CT | Slice 84/99 | Abdomen

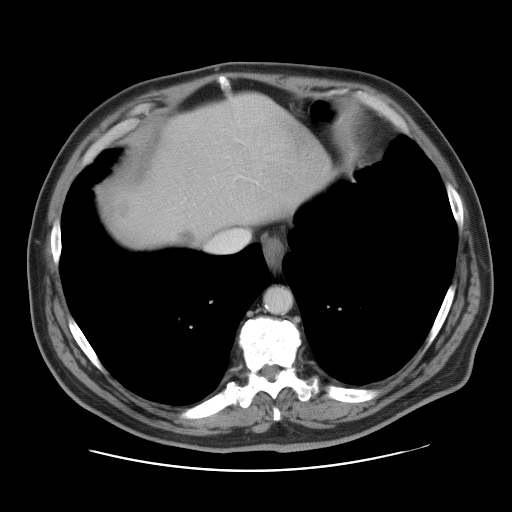
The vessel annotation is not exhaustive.
Liver tumor = 114,198,129,219; 175,229,203,246.
Hepatic vessel = 206,229,249,252.